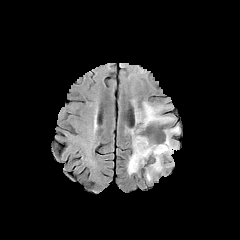
FLAIR MR image.
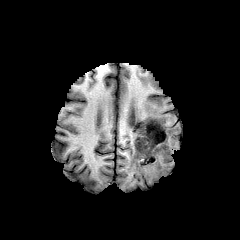
Same slice, T1-weighted MR image.
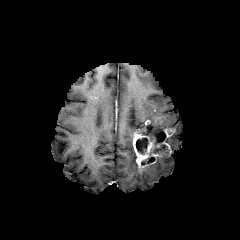
Same slice, post-contrast T1-weighted MR.
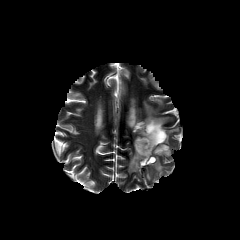
T2-weighted magnetic resonance.
Head, 240x240 px
enhancing_tumor:
  - bbox=[133, 133, 153, 167]
edema:
  - bbox=[135, 102, 172, 127]
  - bbox=[127, 127, 179, 179]
non-enhancing_tumor_core:
  - bbox=[136, 120, 167, 155]
  - bbox=[136, 138, 148, 153]
  - bbox=[141, 152, 157, 166]